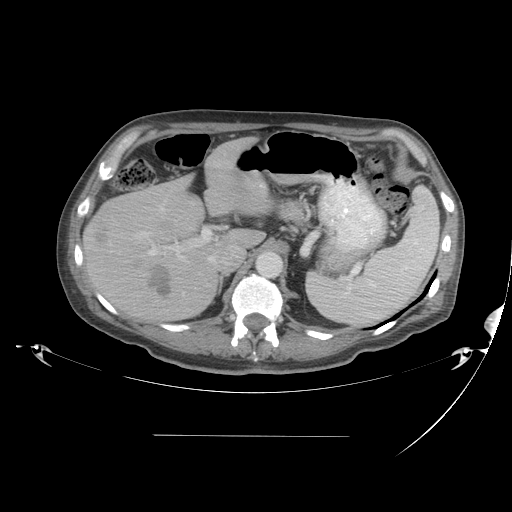
Image size 512x512; CT; Liver
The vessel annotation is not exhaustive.
Findings:
- hepatic vessel: {"x1": 208, "y1": 256, "x2": 214, "y2": 261}, {"x1": 157, "y1": 200, "x2": 166, "y2": 212}, {"x1": 182, "y1": 292, "x2": 184, "y2": 295}, {"x1": 133, "y1": 228, "x2": 213, "y2": 261}
- liver tumor: {"x1": 95, "y1": 229, "x2": 109, "y2": 241}, {"x1": 146, "y1": 265, "x2": 173, "y2": 298}